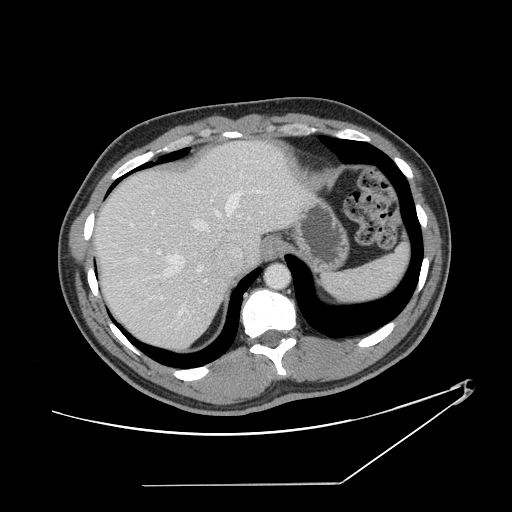
Liver | Computed tomography | Image size 512x512
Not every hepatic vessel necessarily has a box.
Annotated regions:
- hepatic vessel: left=145, top=249, right=147, bottom=250; left=225, top=194, right=238, bottom=215; left=179, top=305, right=188, bottom=315; left=257, top=189, right=262, bottom=192; left=130, top=223, right=132, bottom=225; left=157, top=250, right=159, bottom=253; left=159, top=297, right=162, bottom=299; left=197, top=265, right=202, bottom=271; left=198, top=298, right=200, bottom=301; left=194, top=220, right=208, bottom=231; left=216, top=210, right=219, bottom=216; left=152, top=211, right=153, bottom=213; left=164, top=255, right=184, bottom=275